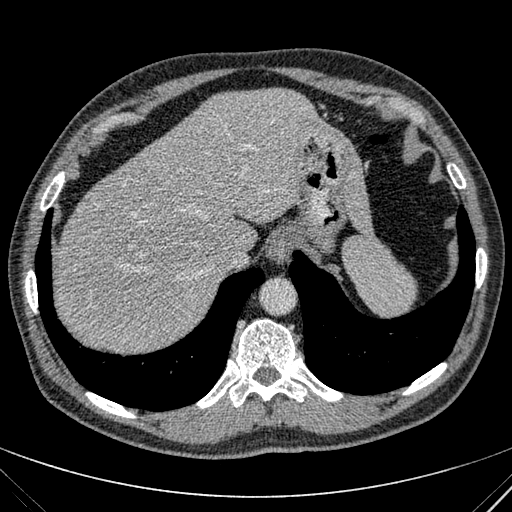
CT scan slice
{"liver": ["52, 89, 371, 351"]}